Field of view 700 mm wide, 2.50 mm slice spacing. Computed tomography.

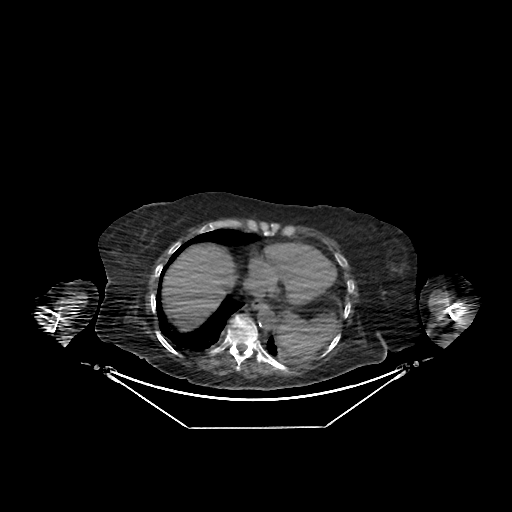 Segmented structures:
• liver: rect(162, 243, 239, 331)